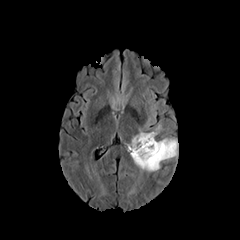
FLAIR magnetic resonance.
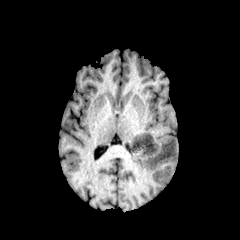
Same slice, T1-weighted MRI.
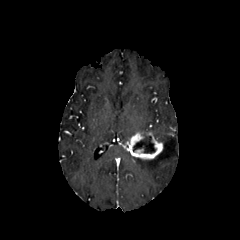
Post-contrast T1-weighted magnetic resonance.
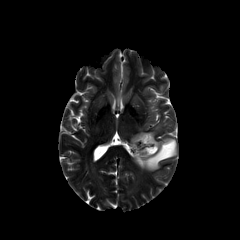
T2-weighted MR image of the same slice.
Head
Enhancing tumor — left=130, top=133, right=144, bottom=150; left=131, top=131, right=163, bottom=159.
Edema — left=132, top=138, right=176, bottom=171.
Non-enhancing tumor core — left=132, top=134, right=155, bottom=153.